FLAIR magnetic resonance.
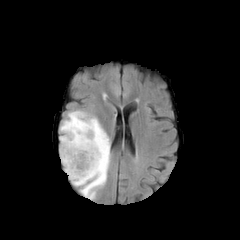
T1-weighted magnetic resonance.
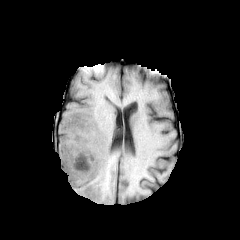
Post-contrast T1-weighted magnetic resonance.
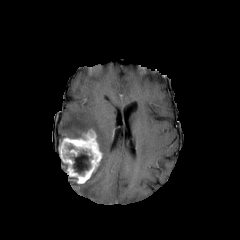
T2-weighted MR.
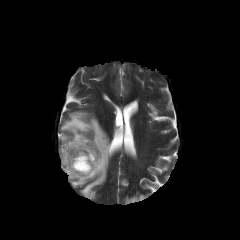
240x240; Head
Non-enhancing tumor core: (left=73, top=153, right=89, bottom=173).
Edema: (left=60, top=111, right=110, bottom=199).
Enhancing tumor: (left=59, top=130, right=103, bottom=185).